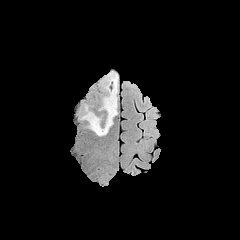
FLAIR MR image.
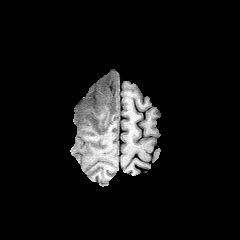
T1-weighted MRI.
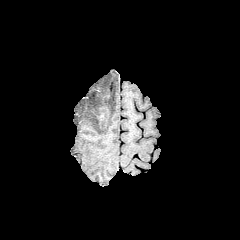
Post-contrast T1-weighted magnetic resonance.
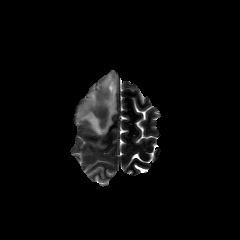
T2-weighted MR image of the same slice.
edema: region(82, 72, 118, 135)